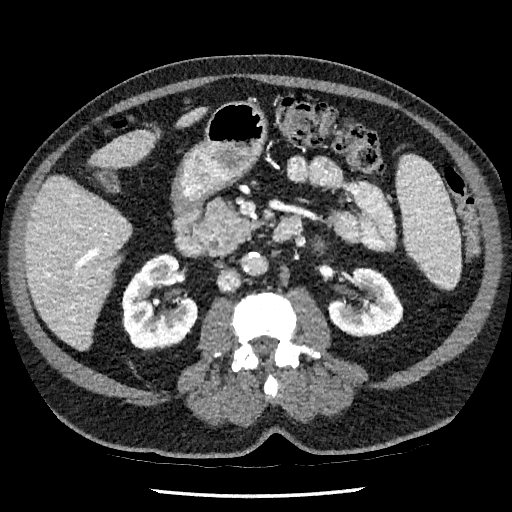
CT scan slice.
Kidney — [329, 269, 402, 335], [123, 255, 196, 347].
Liver — [177, 108, 205, 126], [90, 130, 154, 167], [25, 176, 131, 349].